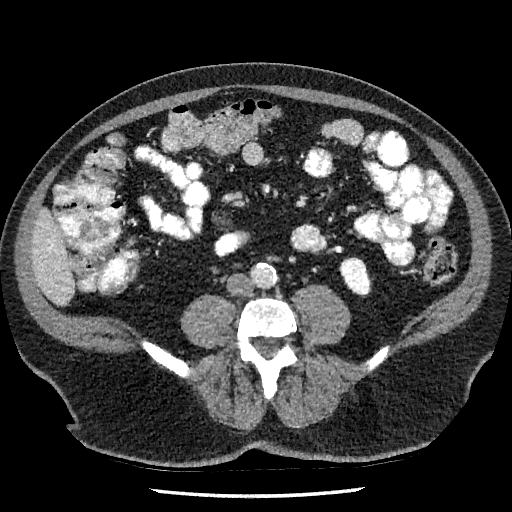

CT slice
Kidney at x1=341 y1=259 x2=369 y2=294.
Liver at x1=32 y1=209 x2=73 y2=304.